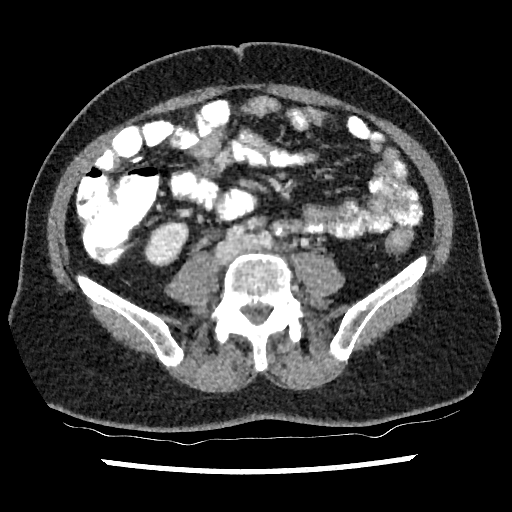
Abdomen, CT

The kidney lies within box=[146, 223, 186, 263].